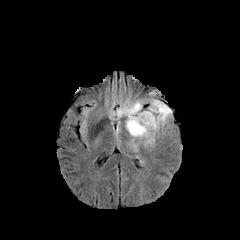
FLAIR MRI.
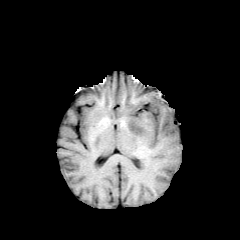
T1-weighted MR image of the same slice.
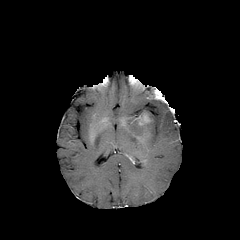
Post-contrast T1-weighted MR image.
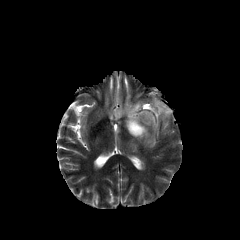
T2-weighted MR image.
non-enhancing_tumor_core:
  - [x1=132, y1=115, x2=146, y2=128]
edema:
  - [x1=120, y1=95, x2=173, y2=152]